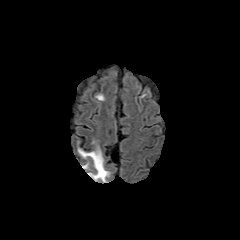
FLAIR MR image.
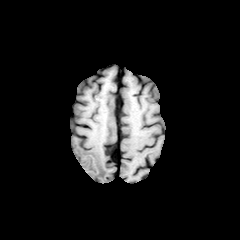
T1-weighted magnetic resonance of the same slice.
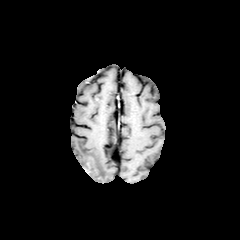
Post-contrast T1-weighted magnetic resonance.
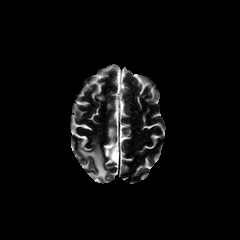
T2-weighted MRI.
240x240 px; Brain
edema: (left=78, top=148, right=110, bottom=181)